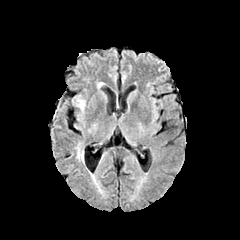
FLAIR magnetic resonance.
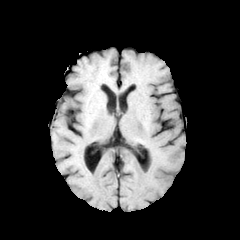
Same slice, T1-weighted MR.
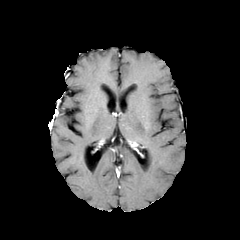
Same slice, post-contrast T1-weighted MR.
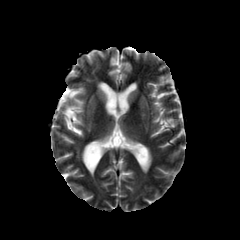
T2-weighted MRI.
Image size 240x240.
edema:
  - bbox(72, 95, 85, 126)